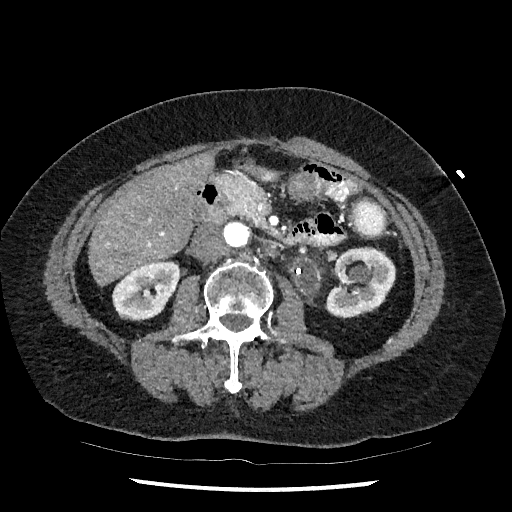
Computed tomography
Kidney at 113,262,179,319; 327,248,394,316.
Liver at 88,154,214,286.